Computed tomography | 512x512 px 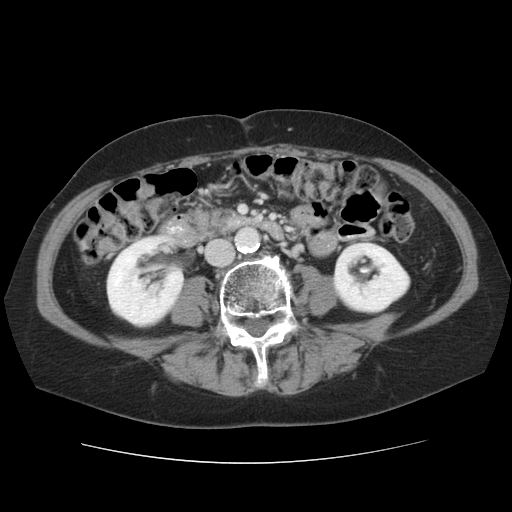 <segmentation>
  <bone>(215,254,299,388)</bone>
  <kidney>(107,236,184,324), (334,243,408,311)</kidney>
</segmentation>